Brain
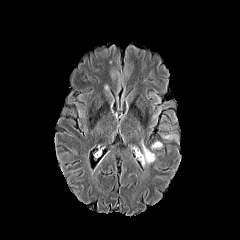
FLAIR magnetic resonance.
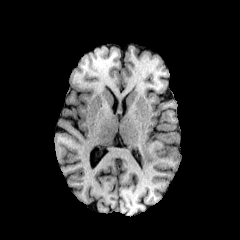
T1-weighted magnetic resonance.
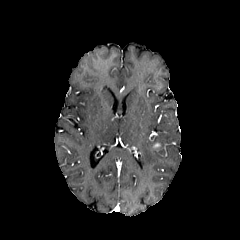
Post-contrast T1-weighted MR.
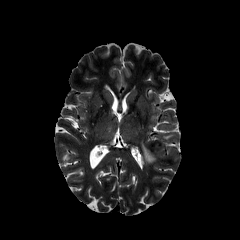
Same slice, T2-weighted MRI.
Edema = left=140, top=138, right=155, bottom=164.